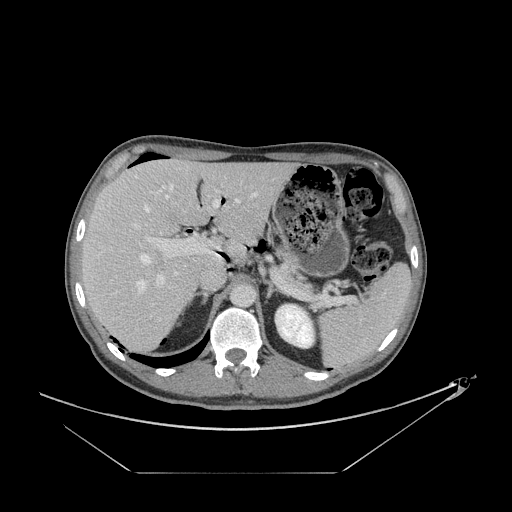
CT image. The pancreas lies within l=280, t=262, r=306, b=283.